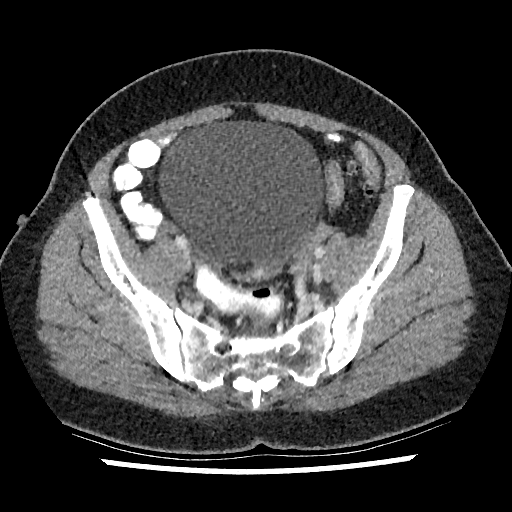 Computed tomography; Pelvis
Urinary bladder at (left=158, top=120, right=323, bottom=272).